Slice index 131. Brain.
FLAIR MR image.
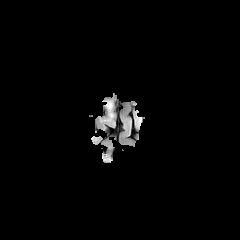
T1-weighted magnetic resonance.
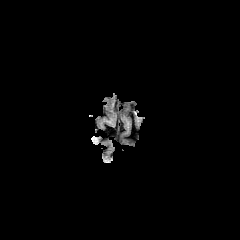
Post-contrast T1-weighted magnetic resonance.
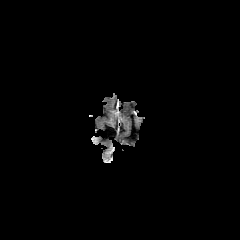
T2-weighted magnetic resonance.
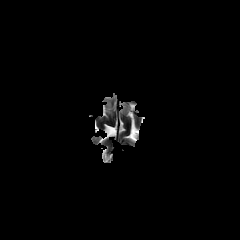
<segmentation>
  <edema>102,100,113,121</edema>
</segmentation>